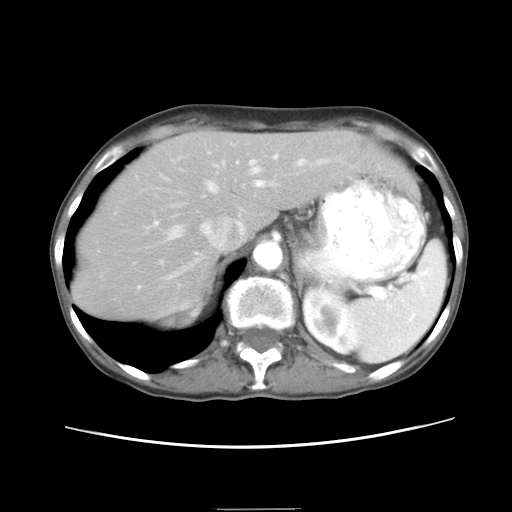
512x512; CT image; Liver

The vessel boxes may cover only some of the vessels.
{
  "liver_tumor": [
    "[354, 141, 365, 152]"
  ],
  "hepatic_vessel": [
    "[273, 155, 276, 157]",
    "[250, 159, 258, 172]",
    "[154, 221, 157, 224]",
    "[202, 225, 203, 226]",
    "[207, 182, 214, 190]",
    "[170, 227, 180, 237]",
    "[255, 180, 263, 185]"
  ]
}